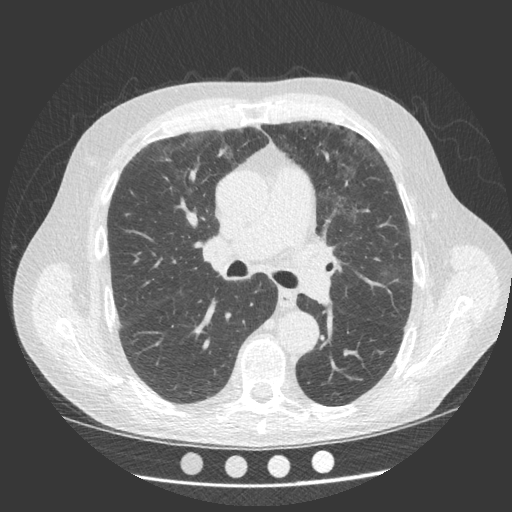 CT image; 512x512; Lung
The lung tumor lies within <box>380,270,391,276</box>.